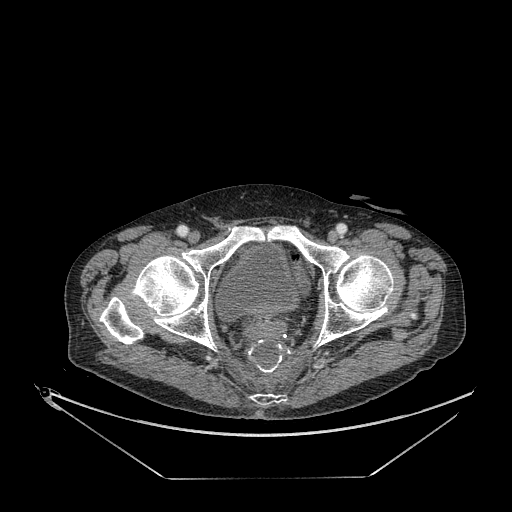
CT scan slice
Segmented structures:
• urinary bladder: <box>215,241,301,321</box>